FLAIR magnetic resonance.
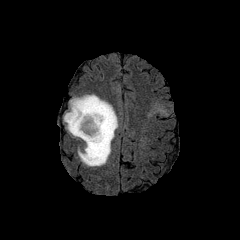
T1-weighted magnetic resonance.
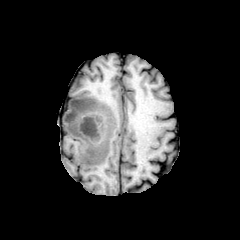
Post-contrast T1-weighted MR.
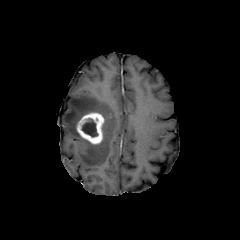
T2-weighted MR.
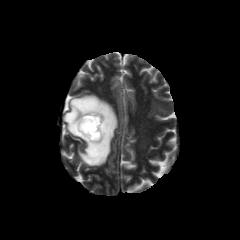
The enhancing tumor appears at region(76, 112, 104, 144). The edema lies within region(62, 94, 117, 167). 2 non-enhancing tumor core regions are bounded by region(101, 118, 106, 142); region(82, 120, 97, 136).